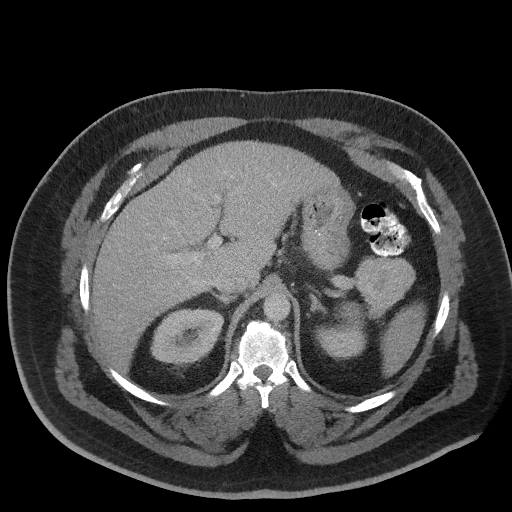

CT
Findings:
• pancreatic tumor: box(358, 258, 413, 317)